Lower abdomen; CT slice 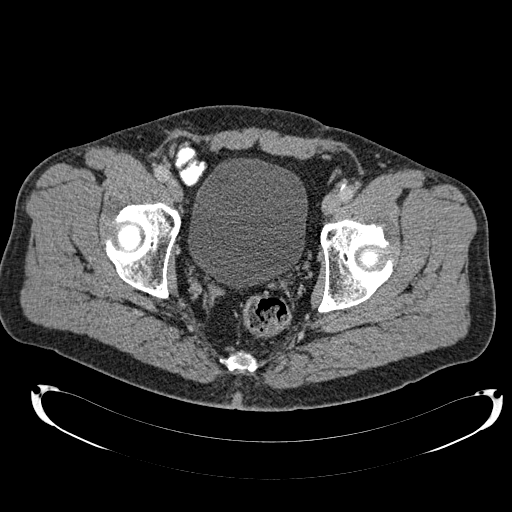
urinary bladder: region(188, 158, 307, 287)